Slice 55 of 155, Brain, Field of view 240x240 mm
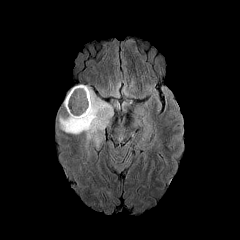
FLAIR MR.
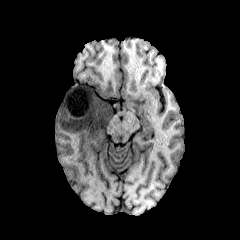
T1-weighted MRI.
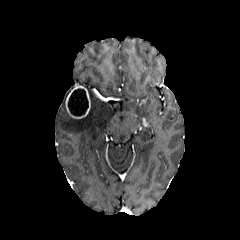
Post-contrast T1-weighted MRI.
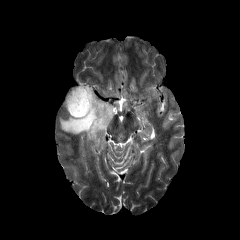
T2-weighted magnetic resonance.
The enhancing tumor lies within (65, 85, 90, 119). The edema is at (58, 86, 113, 154). The non-enhancing tumor core appears at (68, 88, 88, 116).